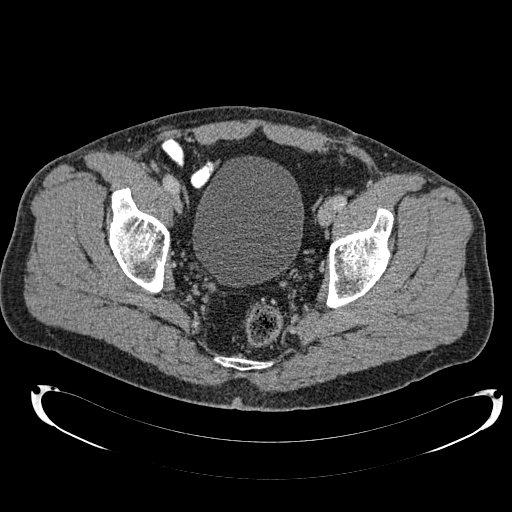 Computed tomography
- urinary bladder: (left=192, top=156, right=303, bottom=284)